512x512, CT, Slice index 48 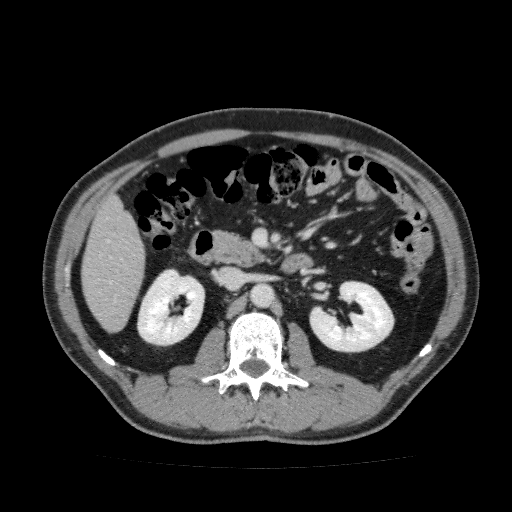 Kidney: bounding box [138,270,204,344], [310,282,393,351].
Liver: bounding box [80,194,146,332].